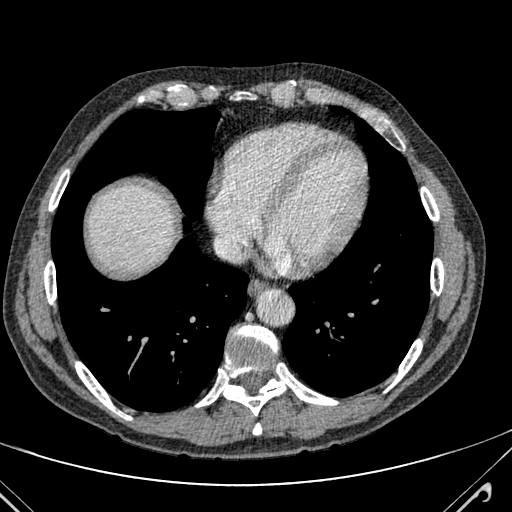

Abdomen. Computed tomography. 512x512.
Annotated regions:
• liver: (x1=92, y1=190, x2=170, y2=269)